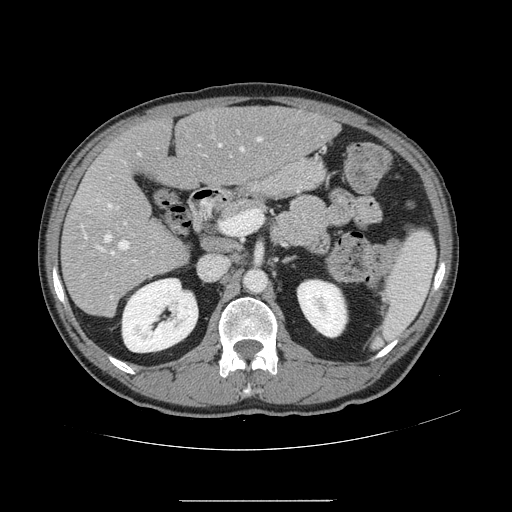

CT image; Image size 512x512; Abdomen
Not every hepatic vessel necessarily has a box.
14 hepatic vessel regions appear at region(118, 240, 127, 249); region(124, 222, 126, 224); region(80, 224, 86, 238); region(96, 245, 102, 249); region(116, 207, 118, 208); region(104, 235, 111, 242); region(138, 152, 140, 154); region(110, 295, 112, 298); region(134, 260, 136, 261); region(257, 137, 261, 141); region(218, 143, 221, 146); region(108, 203, 111, 207); region(109, 251, 114, 255); region(241, 147, 243, 150).